FLAIR MRI.
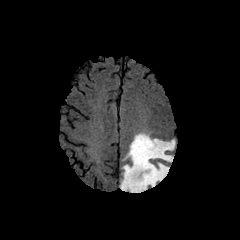
T1-weighted MR image.
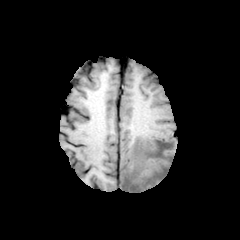
Post-contrast T1-weighted MR image.
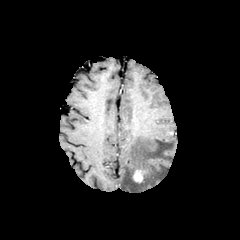
T2-weighted MR image.
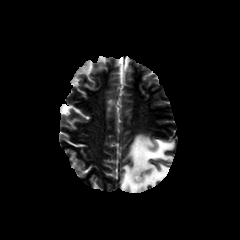
Brain
The edema is bounded by (120, 132, 175, 192). The enhancing tumor appears at (132, 166, 148, 183).